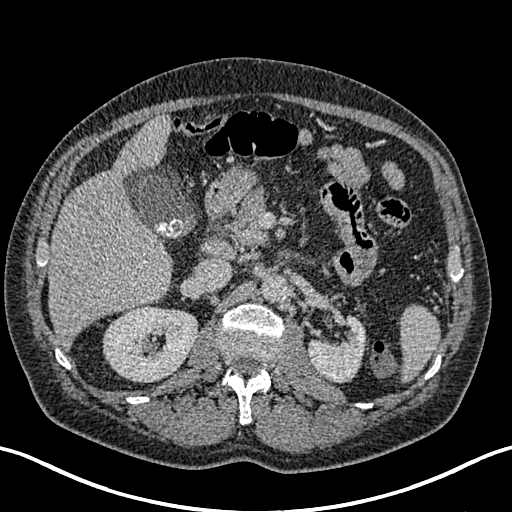

CT scan slice; 512x512
{"kidney": ["104 307 196 381", "309 317 365 381"], "liver": ["49 115 172 347"]}